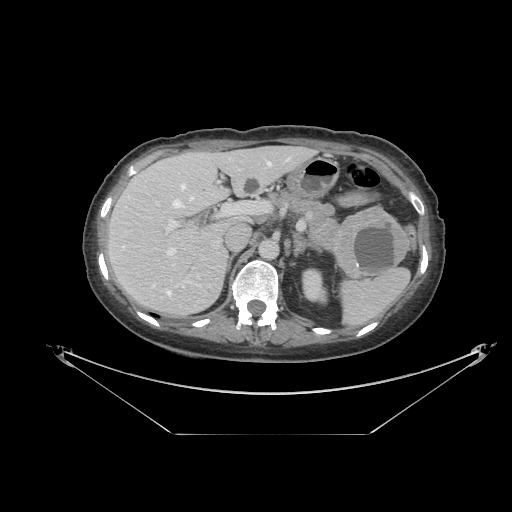

CT scan slice
Pancreas = (left=268, top=190, right=342, bottom=254).
Pancreatic tumor = (left=334, top=207, right=409, bottom=277).